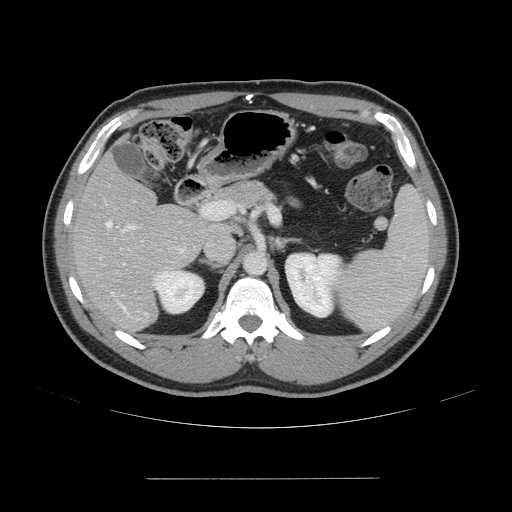

Liver, Image size 512x512, Computed tomography
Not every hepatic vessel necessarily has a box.
Hepatic vessel: bounding box x1=121 y1=225 x2=134 y2=231, x1=111 y1=292 x2=114 y2=295, x1=106 y1=221 x2=111 y2=226, x1=123 y1=263 x2=124 y2=264, x1=120 y1=304 x2=127 y2=313.